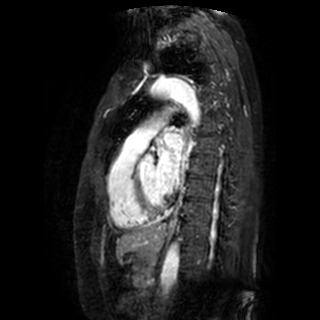

MR, Heart
• left atrium: [156, 133, 182, 192]